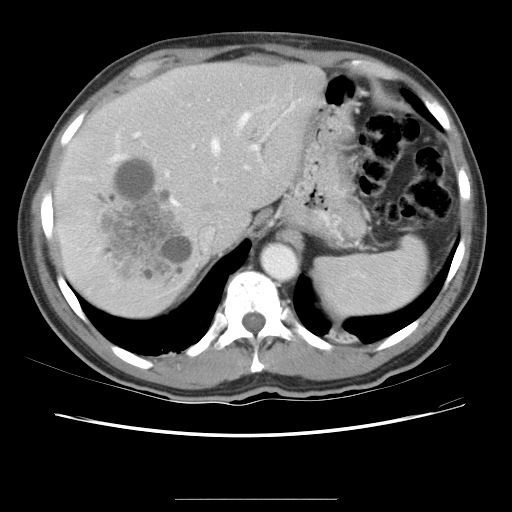
CT slice. 512x512. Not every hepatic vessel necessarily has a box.
Liver tumor at 93:154:194:285.
Hepatic vessel at 211:138:219:153, 238:112:250:126, 251:143:259:157, 214:178:219:182, 172:285:179:289, 244:165:248:168, 177:201:178:204, 134:131:139:136, 111:154:124:160, 165:172:169:175.